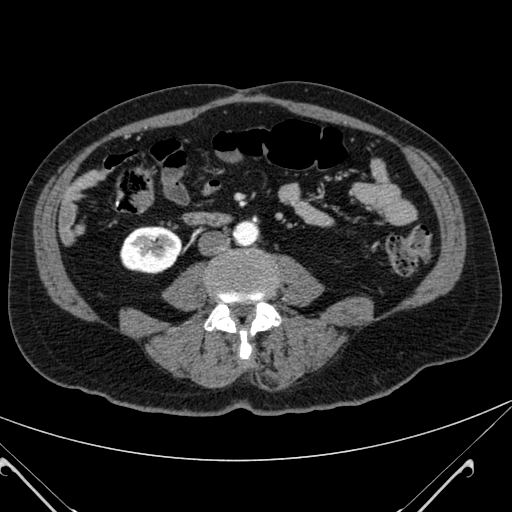

CT | Abdomen
kidney:
  - [x1=121, y1=227, x2=180, y2=272]